CT scan slice; Liver; Image width 387 mm; Slice 510/846 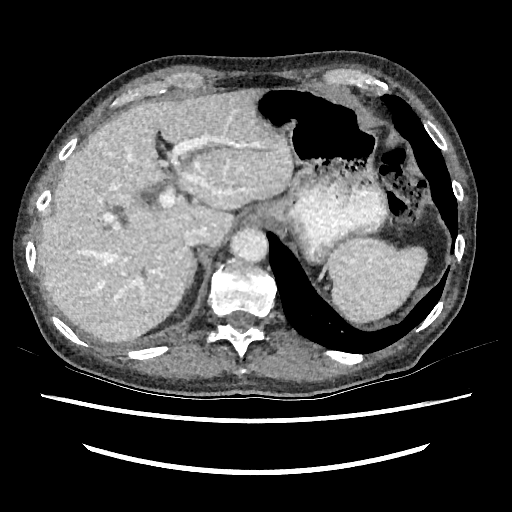 liver:
  - (37,89,292,341)